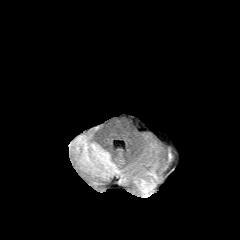
FLAIR MRI.
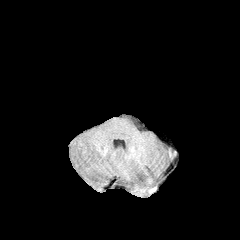
T1-weighted MR image of the same slice.
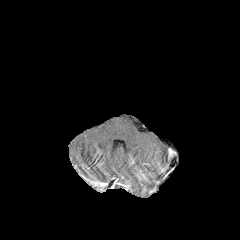
Post-contrast T1-weighted MR image.
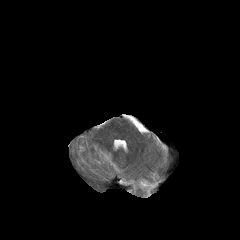
T2-weighted MR.
Head
Annotated regions:
- edema: region(141, 178, 151, 193)